MRI 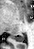

• posterior hippocampus: bbox=[11, 34, 24, 41]